Field of view 500 mm wide, 2.50 mm slice spacing; CT; Slice index 50 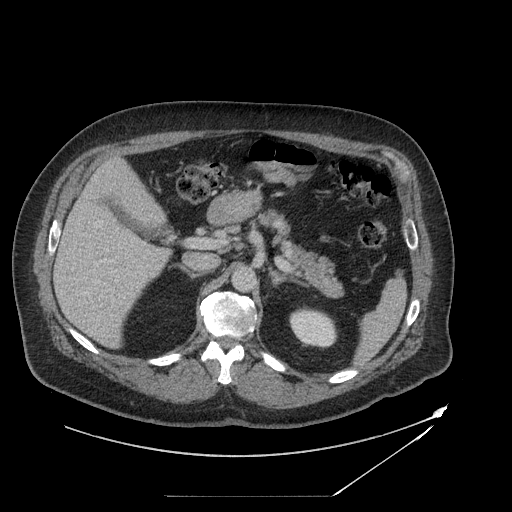
2 pancreas regions are bounded by l=255, t=210, r=344, b=297; l=228, t=225, r=240, b=233.